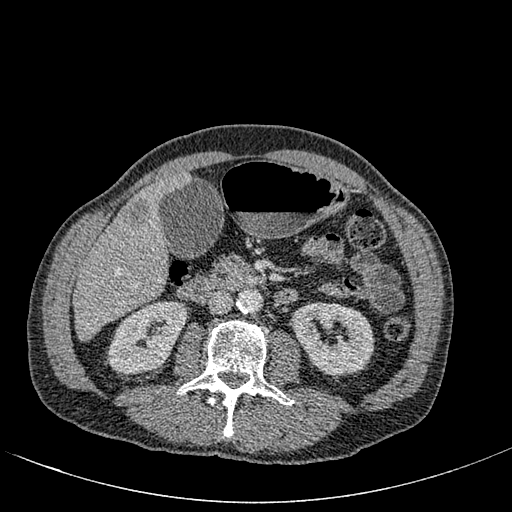 Computed tomography
Kidney at <box>108,301,187,373</box>, <box>292,299,373,375</box>.
Liver at <box>74,172,191,339</box>.
Liver lesion at <box>123,198,149,228</box>.